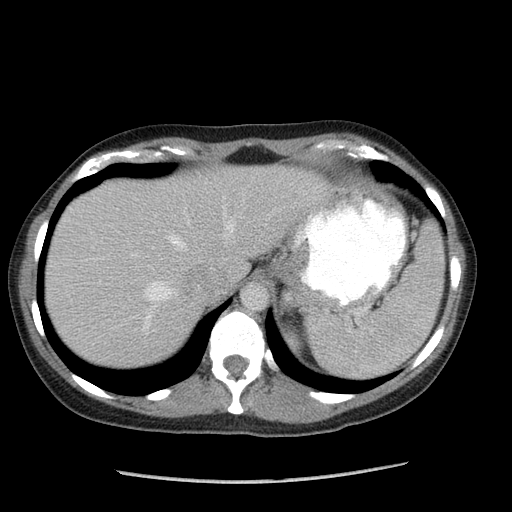

Computed tomography

The spleen is bounded by bbox=[307, 223, 443, 378].